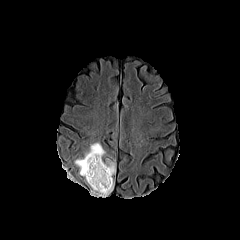
FLAIR MRI.
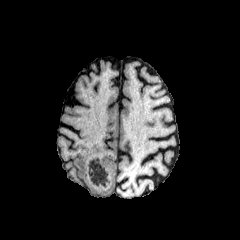
T1-weighted magnetic resonance of the same slice.
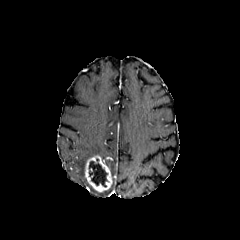
Same slice, post-contrast T1-weighted magnetic resonance.
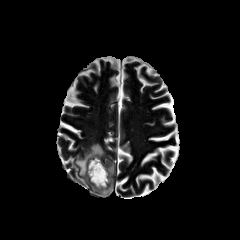
T2-weighted MRI.
Non-enhancing tumor core: 88,158,109,187.
Enhancing tumor: 84,155,112,192.
Edema: 99,183,113,197; 75,144,104,176.